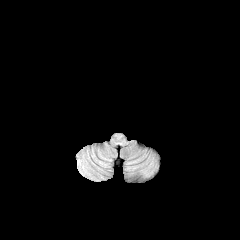
FLAIR MR.
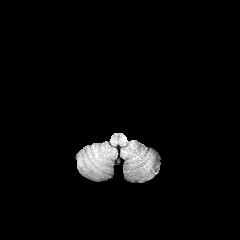
Same slice, T1-weighted MR image.
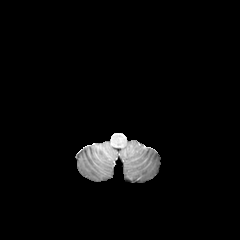
Post-contrast T1-weighted MRI.
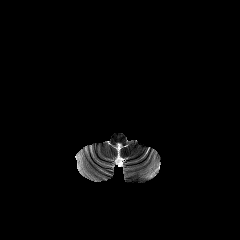
T2-weighted MR image.
Head.
The edema is at [80,158,91,175].